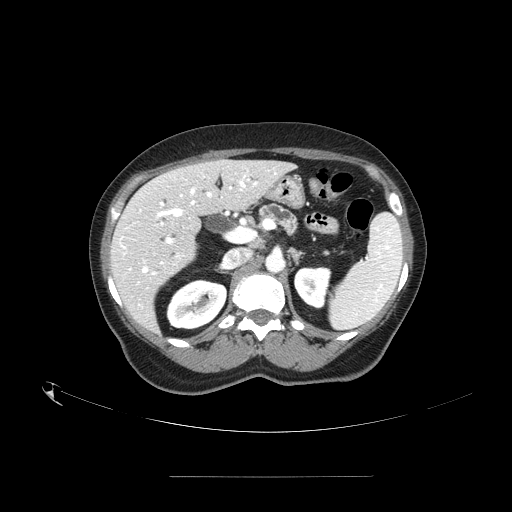

Computed tomography. Image size 512x512.
Findings:
* pancreas: {"x1": 258, "y1": 204, "x2": 298, "y2": 234}